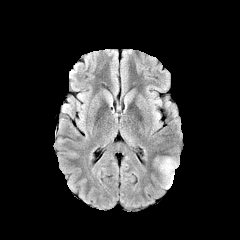
FLAIR magnetic resonance.
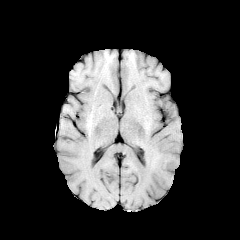
T1-weighted MR.
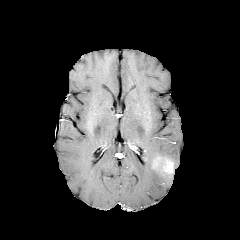
Same slice, post-contrast T1-weighted magnetic resonance.
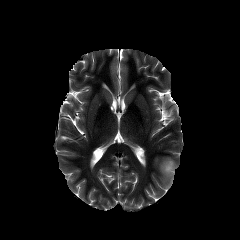
T2-weighted MRI.
The edema is bounded by left=159, top=157, right=177, bottom=188. The enhancing tumor appears at left=163, top=161, right=173, bottom=173.